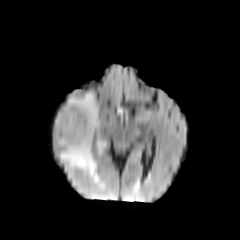
FLAIR magnetic resonance.
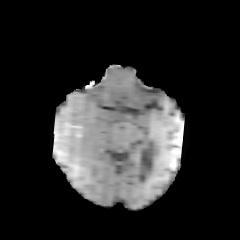
Same slice, T1-weighted magnetic resonance.
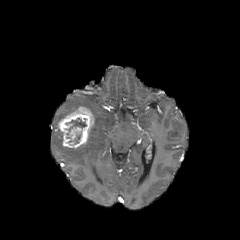
Post-contrast T1-weighted MR image of the same slice.
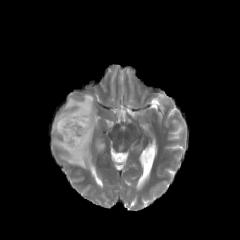
T2-weighted MR image.
Head; 240x240
Edema: bounding box [53,92,99,181].
Enhancing tumor: bounding box [57,106,94,148].
Non-enhancing tumor core: bounding box [65,117,86,132], [69,131,81,142].